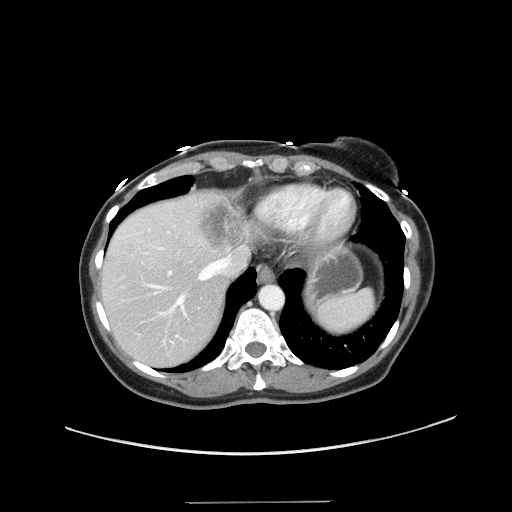
Abdomen, Computed tomography

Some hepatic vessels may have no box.
7 hepatic vessel regions are bounded by 151, 285, 163, 290; 158, 312, 165, 314; 169, 271, 171, 273; 199, 253, 240, 279; 238, 246, 245, 249; 174, 296, 183, 307; 169, 311, 171, 312. The liver tumor is located at 195, 198, 245, 251.